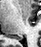
MRI, Hippocampus
Posterior hippocampus: bounding box x1=15, y1=36, x2=23, y2=40.